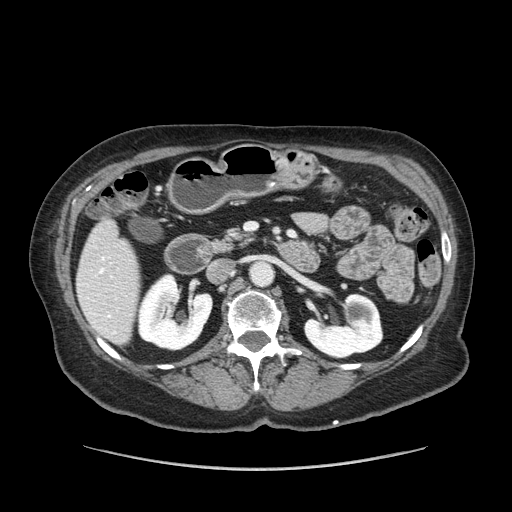
CT slice

{"pancreas": ["bbox(215, 232, 254, 253)"]}